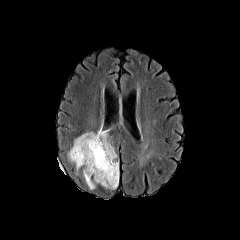
FLAIR MR image.
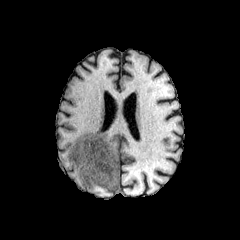
Same slice, T1-weighted MR image.
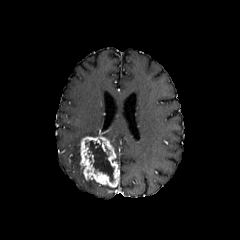
Post-contrast T1-weighted magnetic resonance.
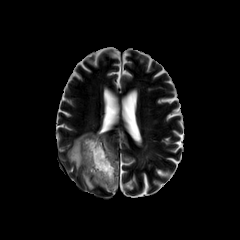
Same slice, T2-weighted MR.
Head; 240x240 px
Non-enhancing tumor core = 87, 139, 114, 182.
Edema = 67, 131, 98, 170; 85, 179, 95, 190.
Enhancing tumor = 79, 128, 119, 187.